Slice 48 of 155; Head; Image size 240x240
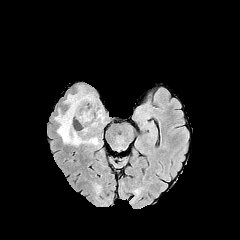
FLAIR MRI.
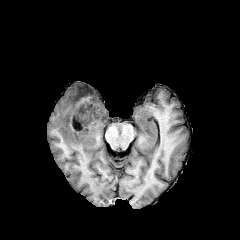
T1-weighted MRI.
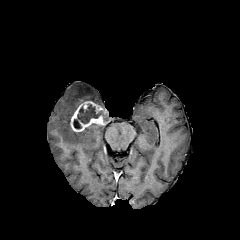
Post-contrast T1-weighted MRI of the same slice.
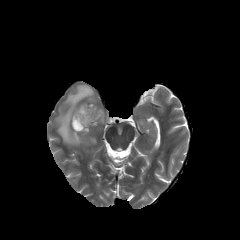
Same slice, T2-weighted magnetic resonance.
The enhancing tumor lies within [70,101,105,131]. 2 edema regions appear at [55,85,96,146], [87,137,98,145]. 2 non-enhancing tumor core regions appear at [77,103,106,123], [73,119,82,129].